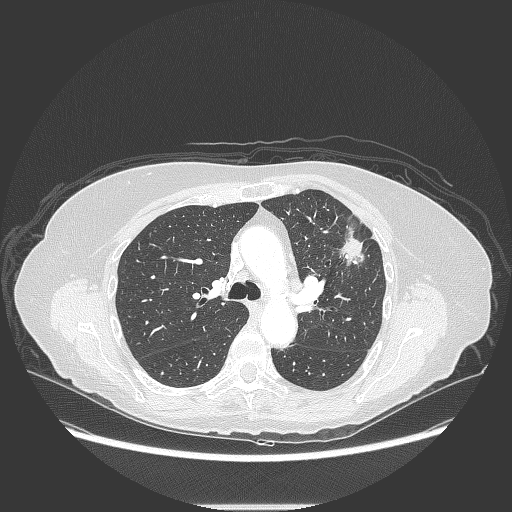

CT slice. Thorax.
lung tumor: 338:224:365:268